Abdomen, Slice 566/896, Image size 512x512, Computed tomography

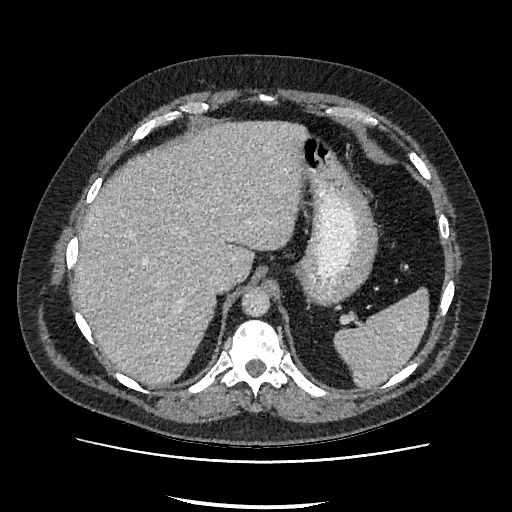 liver:
  - 76, 122, 307, 384